Slice 20/49; CT slice; Liver

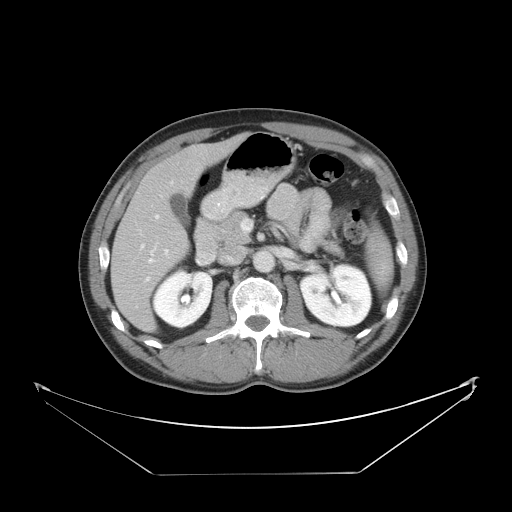

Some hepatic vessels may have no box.
<segmentation>
  <hepatic_vessel>170 182 172 184, 140 244 144 249, 164 249 168 257, 155 215 158 218, 146 277 149 280, 148 240 158 262</hepatic_vessel>
</segmentation>